512x512; Slice 246/427; Abdomen; CT slice

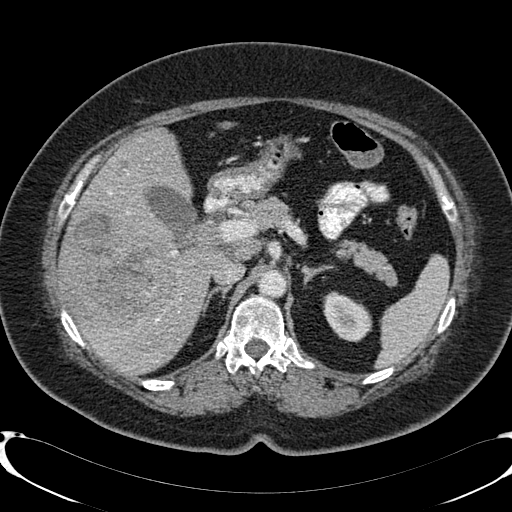

liver: bbox=[59, 285, 69, 310]; bbox=[63, 128, 223, 373] | kidney: bbox=[324, 293, 369, 339] | focal liver lesion: bbox=[59, 210, 174, 327]; bbox=[120, 160, 129, 168]